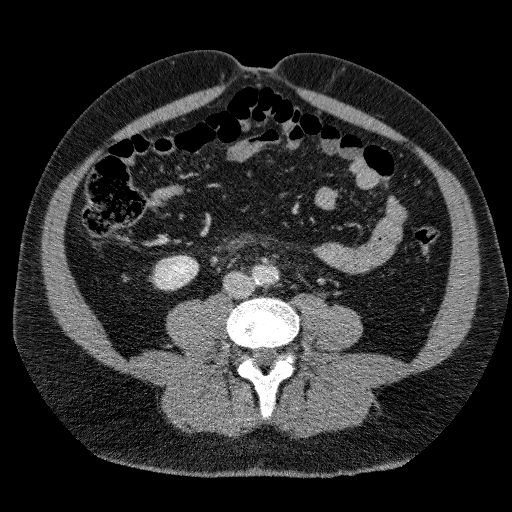

CT; Abdomen; 512x512
Kidney — left=155, top=256, right=197, bottom=288.